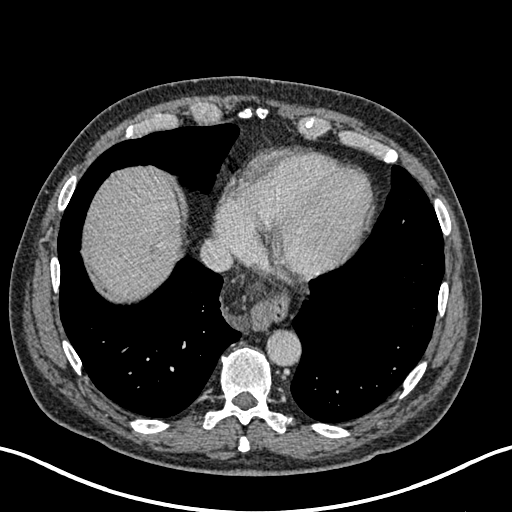

Liver | CT scan slice
The liver lesion is bounded by [148,244,155,252]. The liver lies within [84,166,180,301].